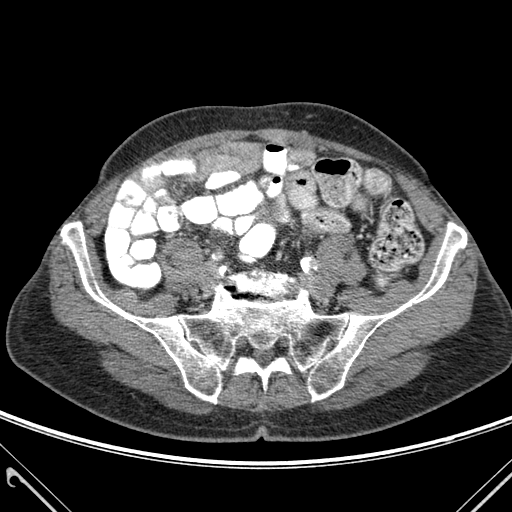
CT. Annotated regions:
• bone: (235, 358, 290, 388), (61, 222, 466, 403)